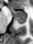

MR image, Image size 33x44, Medial temporal lobe
The anterior hippocampus is bounded by [x1=10, y1=7, x2=26, y2=17]. The posterior hippocampus lies within [x1=15, y1=18, x2=26, y2=23].